Slice 469 of 671. CT. Field of view 370x370 mm.
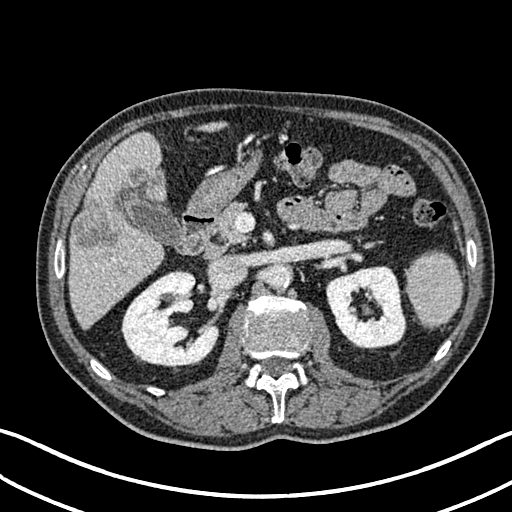 Liver lesion — [x1=131, y1=170, x2=157, y2=186], [x1=74, y1=202, x2=117, y2=247].
Kidney — [x1=327, y1=267, x2=404, y2=347], [x1=208, y1=292, x2=217, y2=309], [x1=122, y1=272, x2=217, y2=365].
Liver — [x1=70, y1=132, x2=166, y2=328], [x1=197, y1=121, x2=226, y2=131].